FLAIR magnetic resonance.
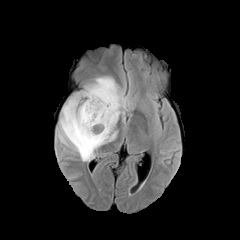
T1-weighted magnetic resonance.
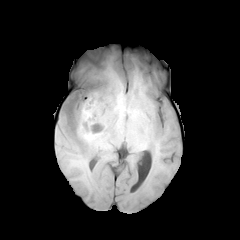
Post-contrast T1-weighted MRI.
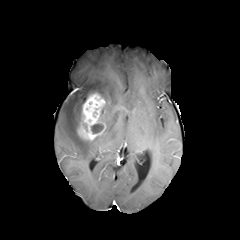
T2-weighted magnetic resonance.
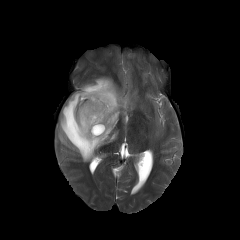
Head
The non-enhancing tumor core is bounded by region(91, 123, 103, 134). The enhancing tumor is at region(79, 94, 106, 140). The edema is at region(55, 76, 131, 161).